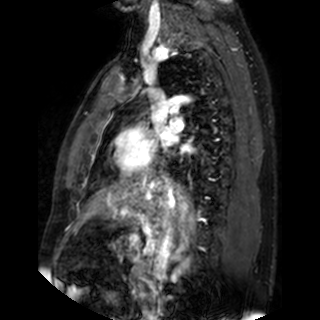
MRI. Heart.
2 left atrium regions appear at region(181, 144, 192, 151); region(163, 129, 176, 143).